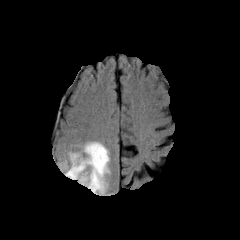
FLAIR MR.
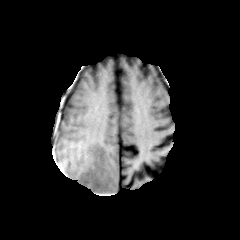
T1-weighted MR of the same slice.
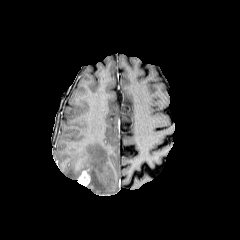
Same slice, post-contrast T1-weighted MR image.
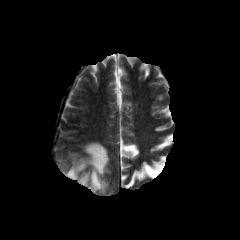
T2-weighted magnetic resonance of the same slice.
Head
Enhancing tumor: bbox=[78, 171, 90, 185].
Edema: bbox=[65, 142, 109, 192].